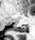 MR image
posterior hippocampus: left=12, top=25, right=28, bottom=32